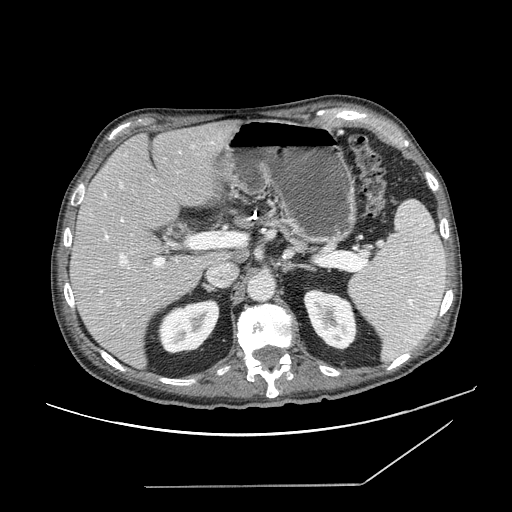

Computed tomography. <segmentation>
  <pancreas>262:217:307:249</pancreas>
</segmentation>